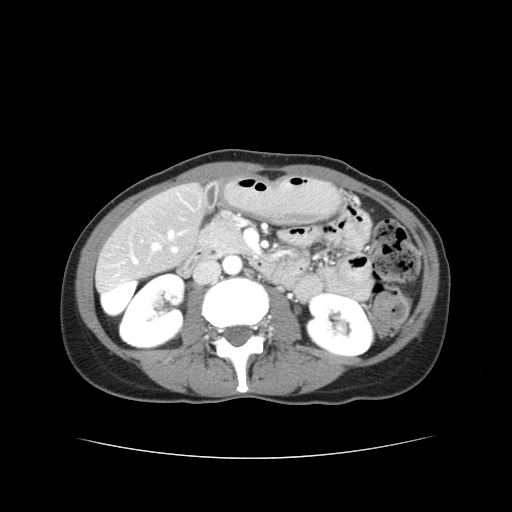

Liver | CT image | Image size 512x512

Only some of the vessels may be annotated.
4 hepatic vessel regions appear at {"x1": 173, "y1": 248, "x2": 175, "y2": 250}, {"x1": 153, "y1": 244, "x2": 157, "y2": 249}, {"x1": 169, "y1": 233, "x2": 173, "y2": 237}, {"x1": 133, "y1": 258, "x2": 137, "y2": 263}.